Slice index 17, CT slice, Liver 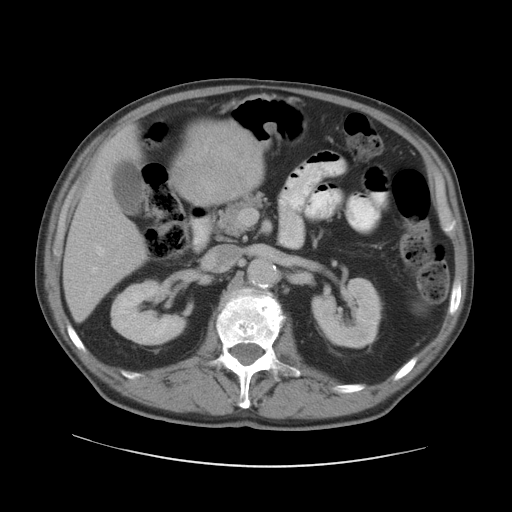 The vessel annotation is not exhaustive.
Hepatic vessel — x1=96, y1=244, x2=104, y2=255; x1=91, y1=267, x2=96, y2=272; x1=85, y1=235, x2=87, y2=236; x1=103, y1=175, x2=107, y2=177; x1=119, y1=270, x2=121, y2=271; x1=106, y1=187, x2=108, y2=189.
Liver tumor — x1=176, y1=124, x2=261, y2=205.